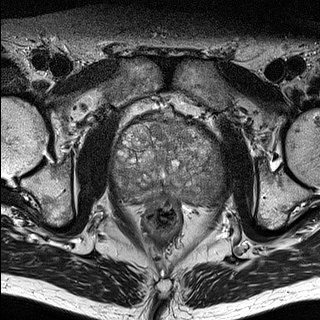
T2-weighted MR image.
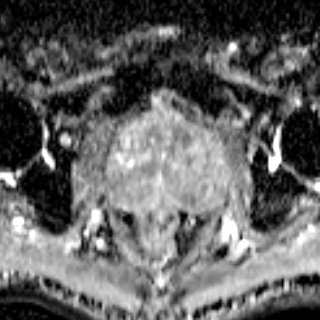
ADC magnetic resonance.
Prostate
{"prostate_transition_zone": ["110,117,227,205"]}